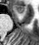
39x45 px; MRI
anterior_hippocampus:
  - (x1=13, y1=5, x2=24, y2=13)